Field of view 240 mm wide, 1.00 mm slice spacing
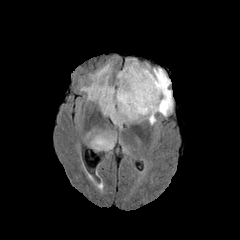
FLAIR MR image.
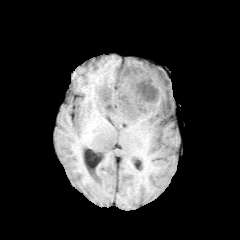
T1-weighted MR.
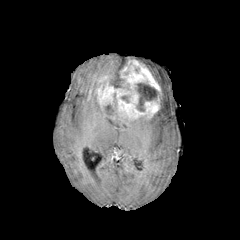
Post-contrast T1-weighted MRI of the same slice.
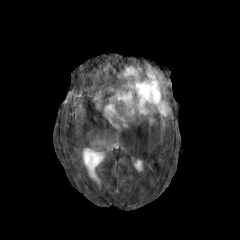
T2-weighted MRI.
enhancing tumor: (x1=95, y1=60, x2=160, y2=125) | edema: (x1=91, y1=132, x2=116, y2=151), (x1=115, y1=71, x2=120, y2=84), (x1=80, y1=60, x2=123, y2=130), (x1=123, y1=62, x2=173, y2=127) | non-enhancing tumor core: (x1=120, y1=94, x2=130, y2=102), (x1=105, y1=104, x2=113, y2=114), (x1=135, y1=81, x2=158, y2=112)